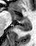

MRI slice
Segmented structures:
• anterior hippocampus: region(12, 11, 14, 20); region(21, 18, 29, 21)
• posterior hippocampus: region(16, 22, 30, 31)